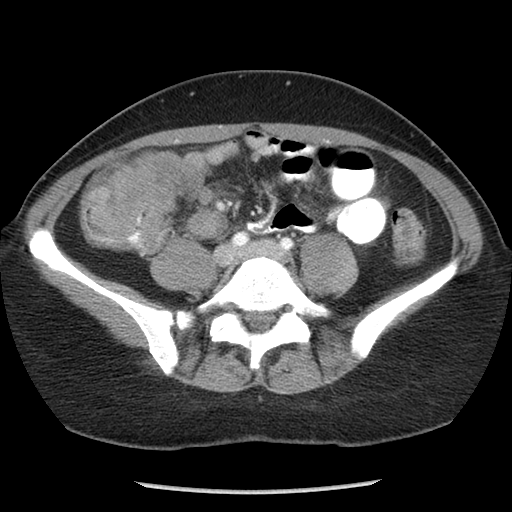
CT image

The colon tumor lies within <bbox>82, 150, 181, 247</bbox>.